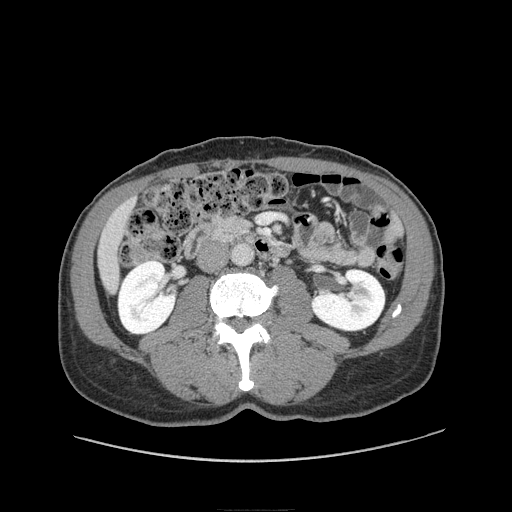
CT slice; Abdomen
The pancreas lies within 215 217 250 240.